FLAIR MR.
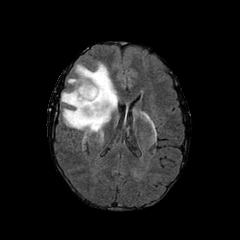
T1-weighted MRI.
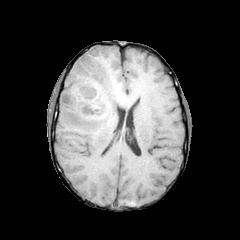
Post-contrast T1-weighted MR.
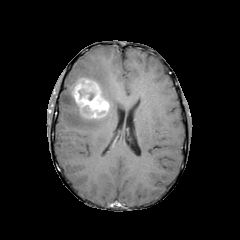
T2-weighted MR.
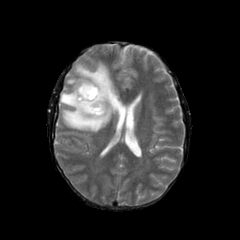
Brain | Image size 240x240
Annotated regions:
• enhancing tumor: 72 78 109 118
• edema: 61 62 118 132